FLAIR magnetic resonance.
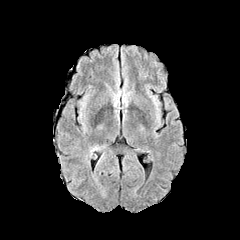
T1-weighted MR.
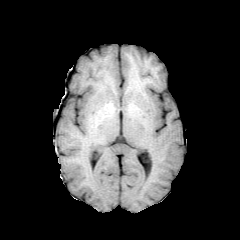
Post-contrast T1-weighted magnetic resonance.
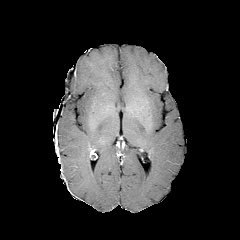
T2-weighted magnetic resonance.
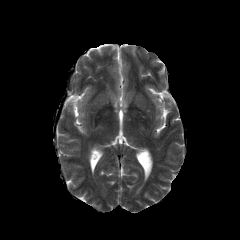
Brain. 240x240.
The edema is located at bbox(97, 152, 106, 165).